Slice 82/134. CT image. Field of view 372x372 mm.
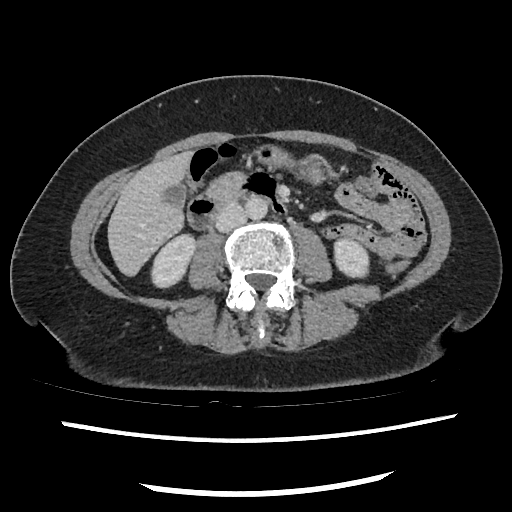
The pancreas appears at l=211, t=173, r=245, b=201.